Slice index 128, CT slice, Image width 385 mm 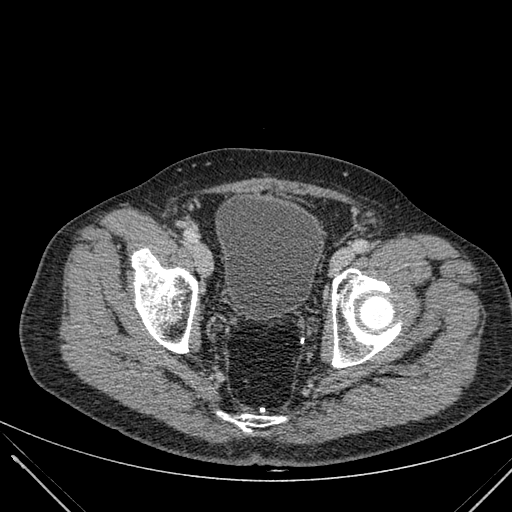 The urinary bladder lies within 215 197 323 316.